Image width 386 mm. CT scan slice.

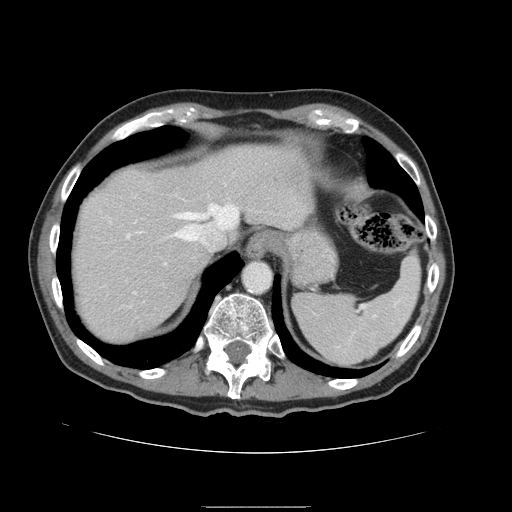 spleen:
  - <bbox>292, 255, 420, 365</bbox>